CT slice | Field of view 350 mm wide, 0.70 mm slice spacing | Abdomen
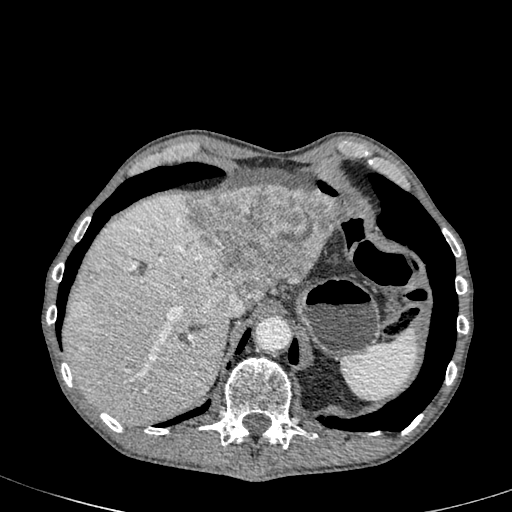

<segmentation>
  <liver>box=[334, 199, 349, 222]; box=[62, 194, 237, 425]; box=[285, 274, 302, 282]</liver>
  <focal_liver_lesion>box=[184, 185, 342, 306]</focal_liver_lesion>
</segmentation>